Slice 132 of 155. Field of view 240 mm wide, 1.00 mm slice spacing. Brain.
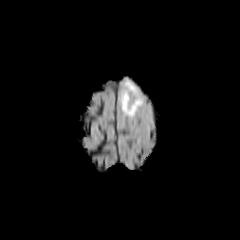
FLAIR magnetic resonance.
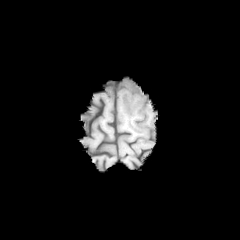
T1-weighted MRI of the same slice.
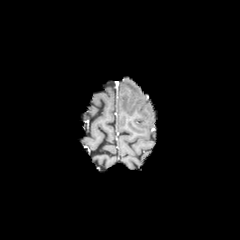
Post-contrast T1-weighted magnetic resonance of the same slice.
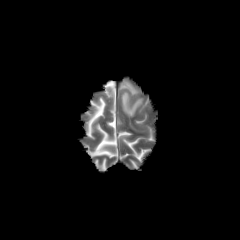
T2-weighted MR.
edema: region(121, 93, 142, 116); region(125, 82, 137, 93)